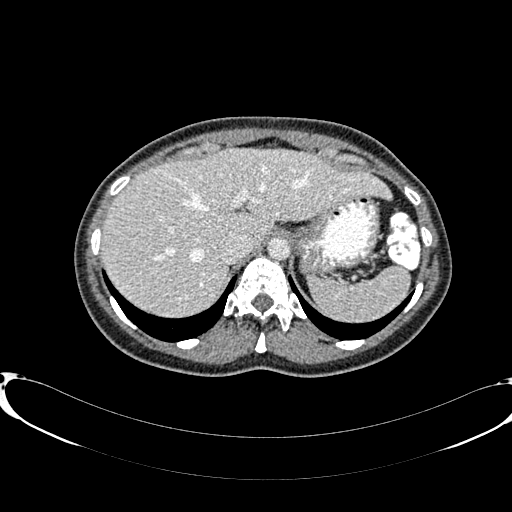

512x512 px. CT image.

The liver is located at (left=102, top=149, right=390, bottom=315).